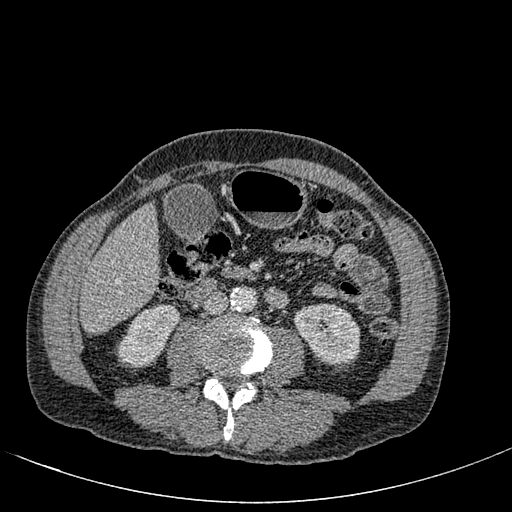 CT slice, Abdomen
Liver: bounding box l=80, t=204, r=158, b=331.
Kidney: bounding box l=294, t=303, r=359, b=363; l=118, t=305, r=179, b=366.